CT scan slice, Slice 14 of 36
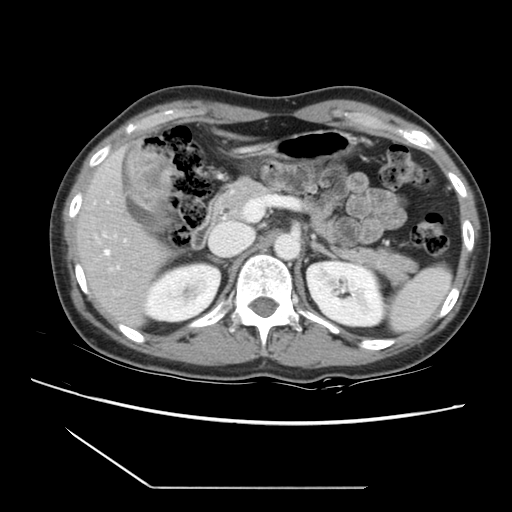

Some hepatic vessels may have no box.
12 hepatic vessel regions are located at x1=107, y1=201, x2=108, y2=203; x1=114, y1=235, x2=116, y2=237; x1=102, y1=234, x2=106, y2=237; x1=104, y1=250, x2=110, y2=255; x1=147, y1=299, x2=148, y2=303; x1=94, y1=202, x2=95, y2=204; x1=106, y1=164, x2=109, y2=171; x1=96, y1=237, x2=99, y2=241; x1=123, y1=240, x2=125, y2=241; x1=110, y1=269, x2=113, y2=270; x1=115, y1=156, x2=118, y2=159; x1=115, y1=267, x2=119, y2=269. The liver tumor lies within x1=128, y1=143, x2=171, y2=209.